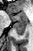
Hippocampus, MRI slice
Anterior hippocampus — box=[10, 12, 27, 23].
Posterior hippocampus — box=[13, 24, 26, 35].